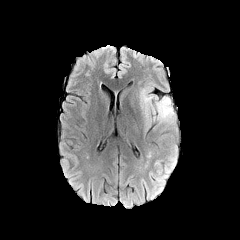
FLAIR MR.
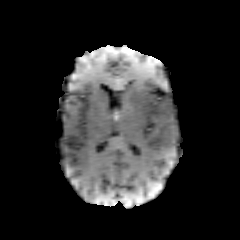
T1-weighted MR.
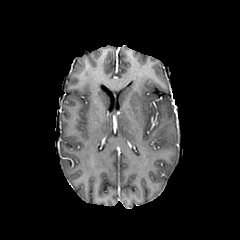
Post-contrast T1-weighted magnetic resonance.
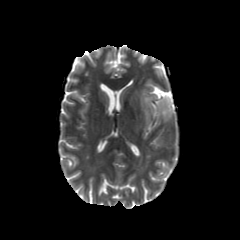
T2-weighted MRI.
240x240; Head
The edema is located at 139, 84, 176, 130.